FLAIR MR image.
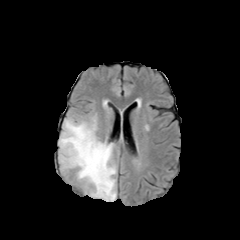
T1-weighted MR image.
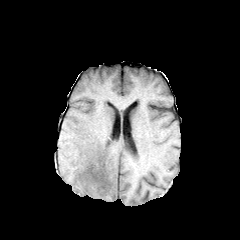
Post-contrast T1-weighted MR image.
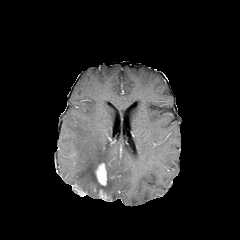
T2-weighted MRI.
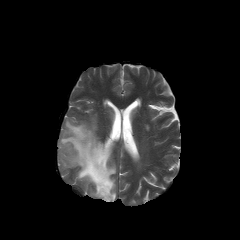
The non-enhancing tumor core is located at {"x1": 86, "y1": 160, "x2": 111, "y2": 198}. The edema is at {"x1": 58, "y1": 117, "x2": 116, "y2": 201}. 2 enhancing tumor regions are bounded by {"x1": 99, "y1": 190, "x2": 107, "y2": 198}, {"x1": 96, "y1": 162, "x2": 107, "y2": 185}.